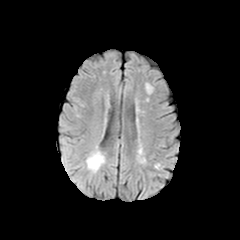
FLAIR MRI.
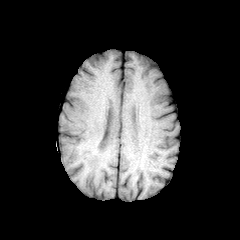
T1-weighted MR image.
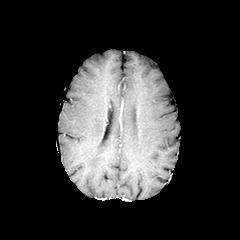
Post-contrast T1-weighted magnetic resonance of the same slice.
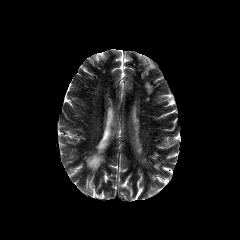
T2-weighted MRI.
Image size 240x240; Brain
{
  "edema": [
    "bbox(86, 153, 103, 169)"
  ]
}